Slice 199/422, Field of view 353 mm wide, 1.50 mm slice spacing, CT image
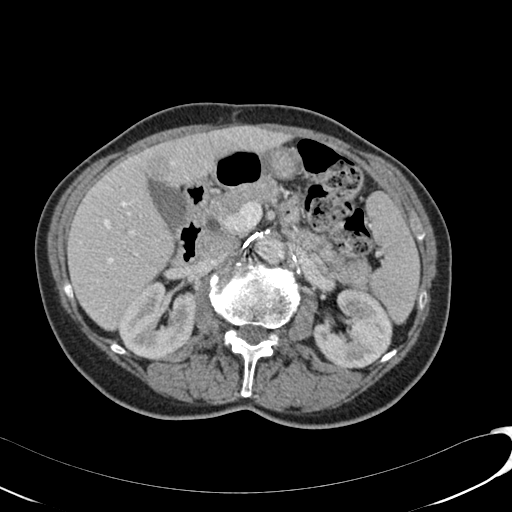 Liver: (68,127,291,329).
Kidney: (314,290,391,367), (118,282,195,358).
Liver lesion: (147,155,169,175), (214,147,236,160).